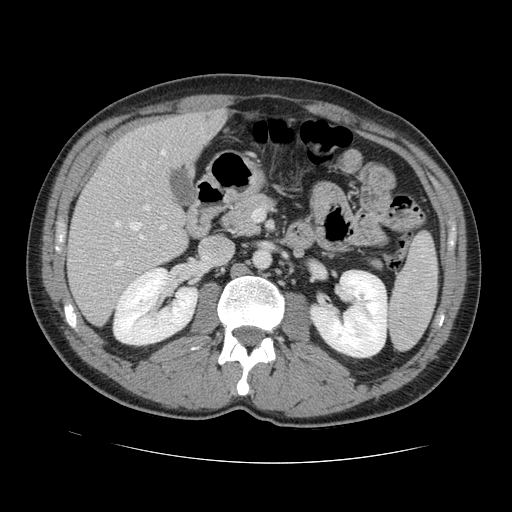
512x512; CT scan slice

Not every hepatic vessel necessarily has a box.
hepatic vessel: region(114, 261, 121, 266); region(161, 149, 164, 154); region(142, 178, 143, 179); region(114, 221, 119, 226); region(113, 248, 115, 250); region(160, 225, 164, 229); region(130, 222, 140, 230); region(141, 161, 145, 167); region(111, 286, 112, 287); region(143, 205, 148, 209); region(139, 235, 142, 240)